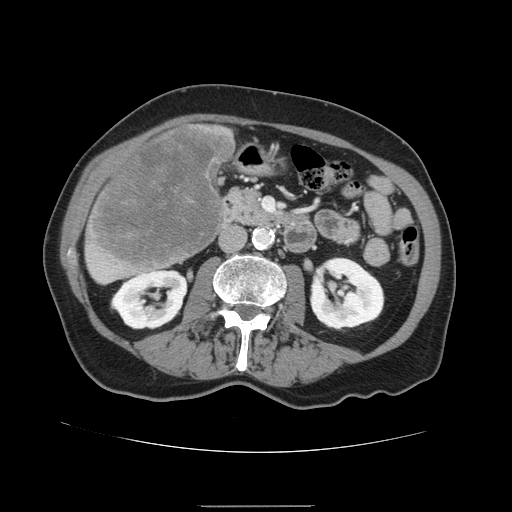
CT scan slice; 512x512 px
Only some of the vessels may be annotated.
{
  "liver_tumor": [
    "rect(90, 127, 232, 268)"
  ]
}